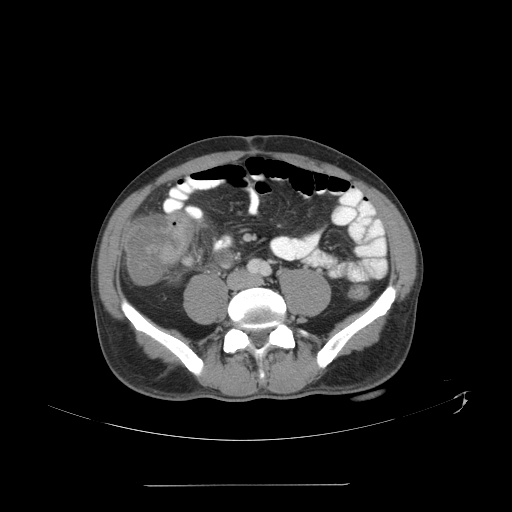
CT image
colon tumor: 145, 212, 193, 263